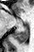

Magnetic resonance; Medial temporal lobe
<segmentation>
  <posterior_hippocampus>rect(12, 33, 14, 34); rect(15, 26, 29, 44)</posterior_hippocampus>
</segmentation>